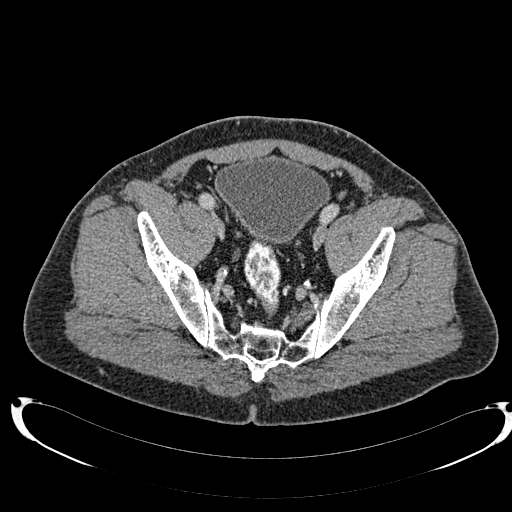
CT slice
Annotated regions:
• urinary bladder: bbox=[216, 155, 330, 245]